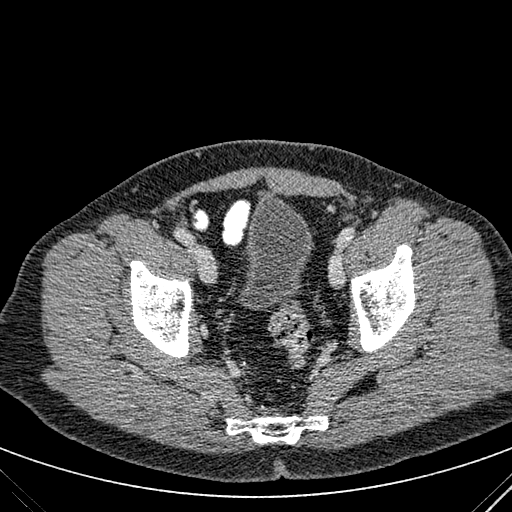 Pelvis; CT image
urinary_bladder:
  - bbox=[229, 236, 246, 297]
  - bbox=[234, 197, 314, 310]